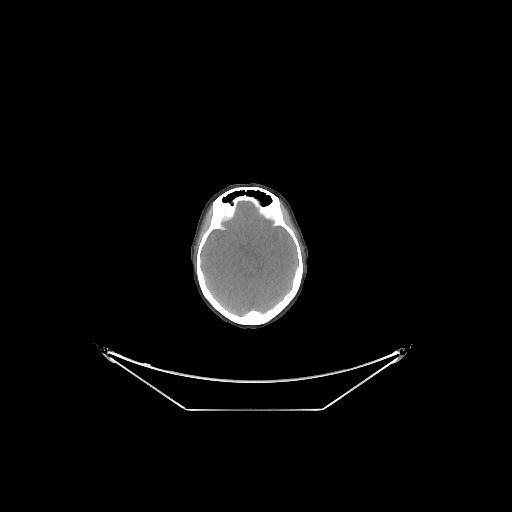
Computed tomography

brain: 200,200,298,316